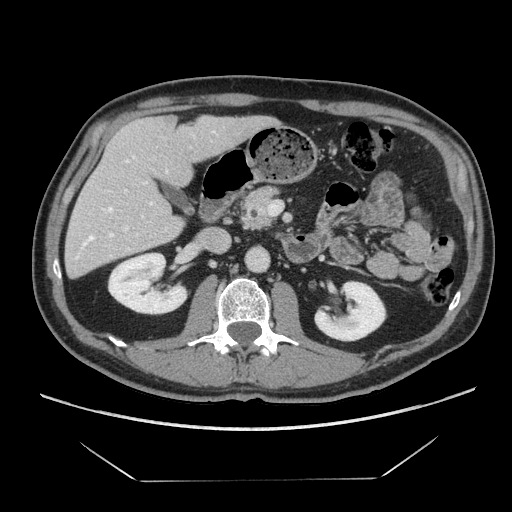

CT | Abdomen | 512x512
Pancreas — 244 188 276 227.